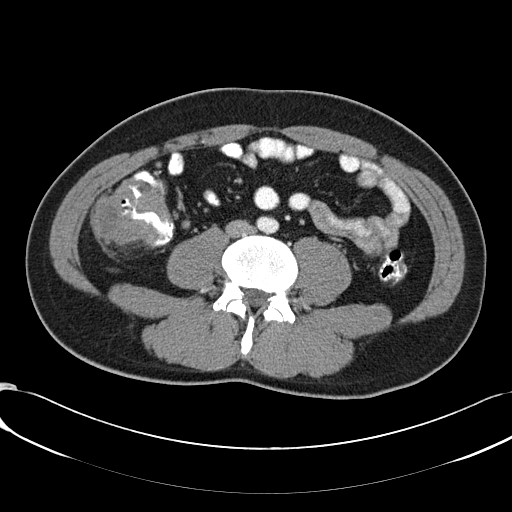 CT image. colon_tumor:
  - box(93, 177, 171, 243)